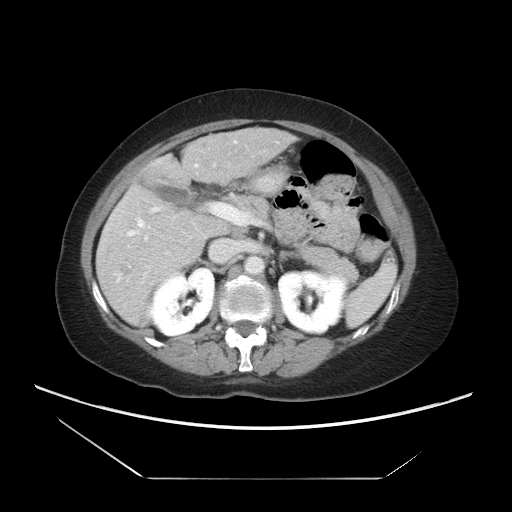
CT

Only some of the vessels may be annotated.
<segmentation>
  <hepatic_vessel>x1=117 y1=273 x2=120 y2=281, x1=234 y1=141 x2=236 y2=143, x1=211 y1=203 x2=238 y2=218, x1=195 y1=164 x2=197 y2=166, x1=148 y1=226 x2=149 y2=228, x1=151 y1=207 x2=159 y2=211, x1=127 y1=230 x2=138 y2=235, x1=144 y1=235 x2=147 y2=239, x1=138 y1=219 x2=143 y2=226, x1=166 y1=252 x2=168 y2=253</hepatic_vessel>
</segmentation>